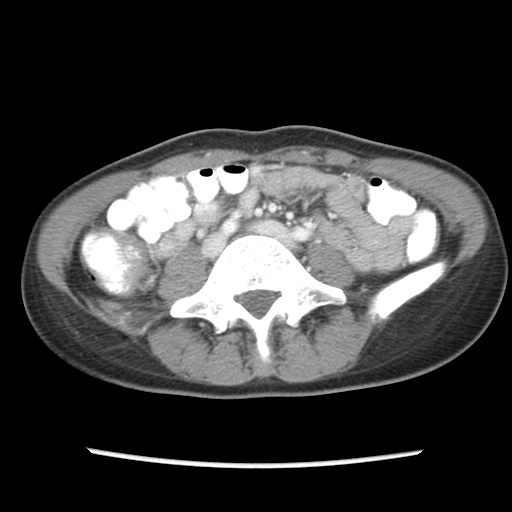

CT

colon tumor: x1=102, y1=227, x2=151, y2=289